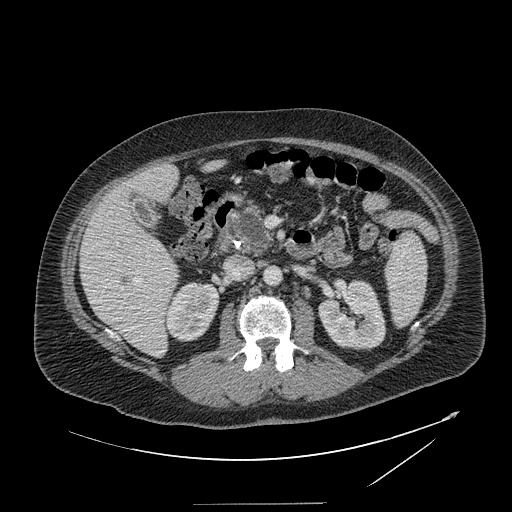
Computed tomography; 512x512 px
• pancreas: <box>231,207,273,255</box>